CT image | Slice index 122 | Abdomen
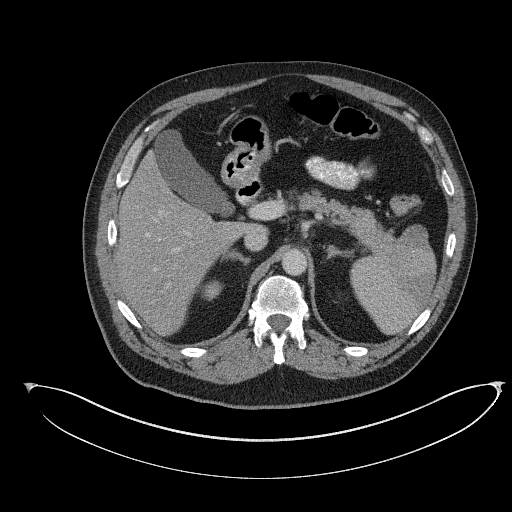
2 pancreas regions are bounded by (300,189,369,227), (361,219,392,253). The pancreatic tumor is located at (353,211,374,243).